FLAIR MRI.
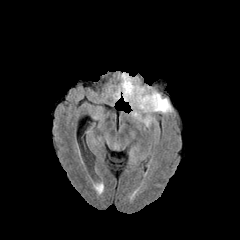
T1-weighted MRI.
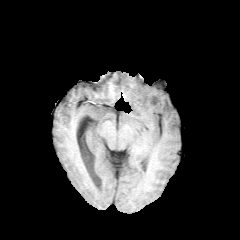
Post-contrast T1-weighted MR image.
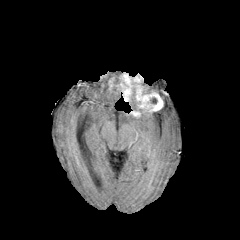
T2-weighted magnetic resonance.
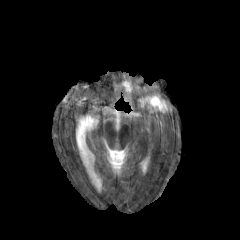
Head
{"non-enhancing_tumor_core": ["150 97 157 104"], "enhancing_tumor": ["118 73 163 111"], "edema": ["112 88 120 100", "127 81 154 127", "146 86 172 114"]}